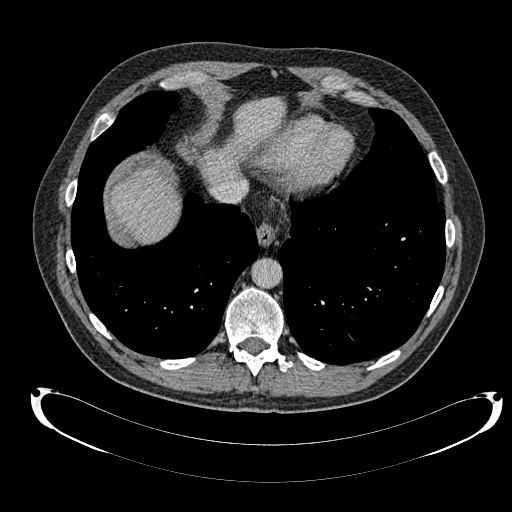

CT image
Annotated regions:
- liver: box(203, 98, 284, 184); box(111, 170, 179, 241)